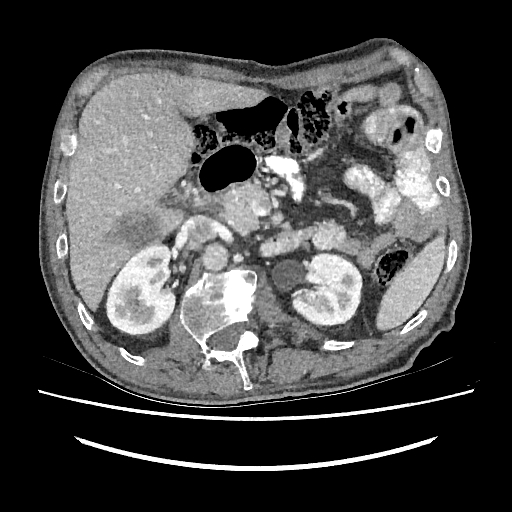

Abdomen; CT slice
{"hepatic_lesion": ["[109,212,161,250]"], "kidney": ["[293,254,361,324]", "[107,245,174,334]"], "liver": ["[66,71,264,310]"]}